Lung. Slice 252/304. CT slice.
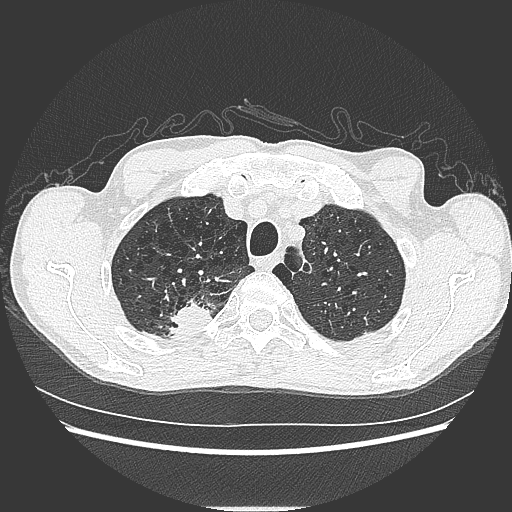 lung tumor: region(155, 290, 224, 338)